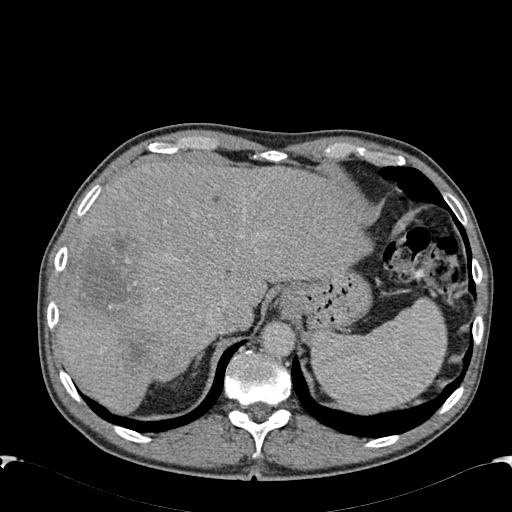

Computed tomography
Segmented structures:
- liver: box=[56, 163, 373, 410]
- hepatic lesion: box=[66, 231, 144, 323]; box=[117, 329, 152, 367]